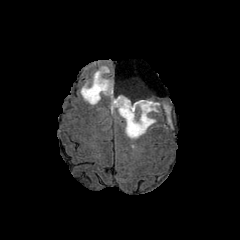
FLAIR MR image.
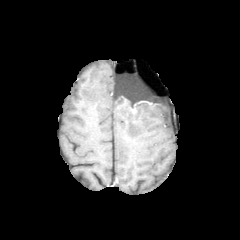
T1-weighted MRI.
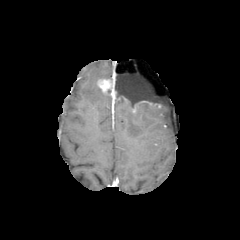
Post-contrast T1-weighted MR.
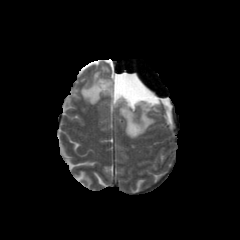
T2-weighted magnetic resonance.
Brain | Image size 240x240
Non-enhancing tumor core: bounding box (left=115, top=83, right=160, bottom=112).
Edema: bounding box (left=80, top=65, right=111, bottom=105), (left=114, top=98, right=169, bottom=138), (left=114, top=80, right=119, bottom=93).
Enhancing tumor: bounding box (left=98, top=71, right=116, bottom=112).